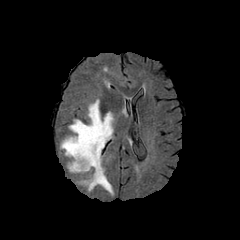
FLAIR MR image.
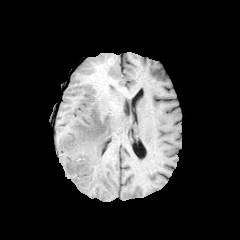
T1-weighted MRI of the same slice.
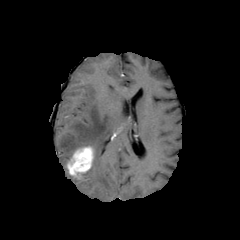
Post-contrast T1-weighted MR of the same slice.
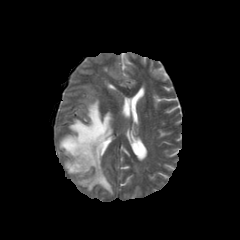
T2-weighted MR image.
The enhancing tumor is at (left=65, top=146, right=93, bottom=180). The edema is located at (left=59, top=99, right=113, bottom=194).